FLAIR MR image.
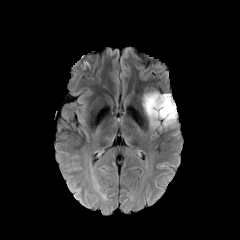
T1-weighted MR image.
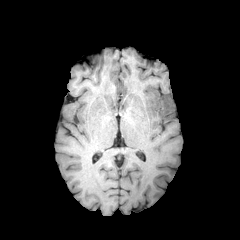
Post-contrast T1-weighted MR.
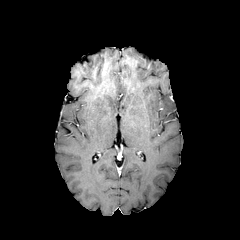
T2-weighted MRI.
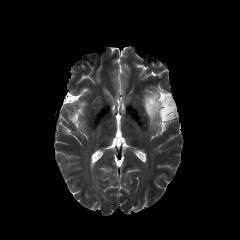
240x240, Brain
Edema: bounding box <box>142,91,177,130</box>.
Non-enhancing tumor core: bounding box <box>154,96,173,119</box>.